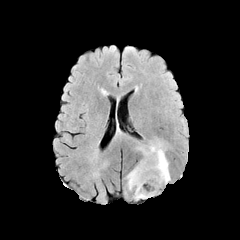
FLAIR MR image.
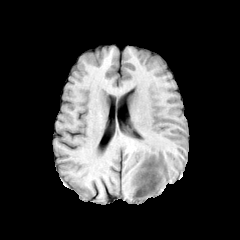
Same slice, T1-weighted MR image.
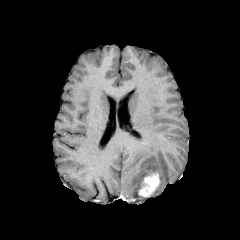
Same slice, post-contrast T1-weighted MR.
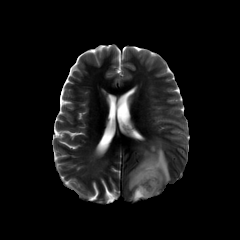
T2-weighted magnetic resonance.
Head
The edema lies within (127,142,170,200). The enhancing tumor is bounded by (138,170,160,197).